FLAIR MRI.
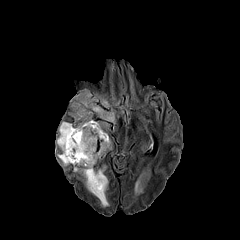
T1-weighted MRI.
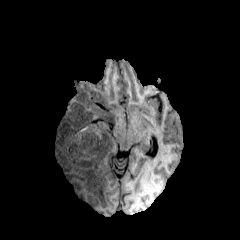
Post-contrast T1-weighted MR image.
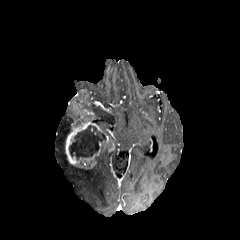
T2-weighted MR image.
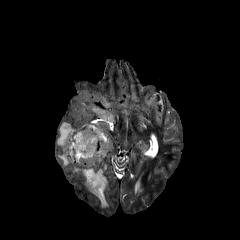
Head
Annotated regions:
- non-enhancing tumor core: [69,125,105,158]
- edema: [88,96,116,131], [100,122,109,129], [54,120,71,170], [73,165,109,207], [80,88,92,99]
- enhancing tumor: [64,93,115,169]